CT slice. Head. Field of view 700x700 mm.
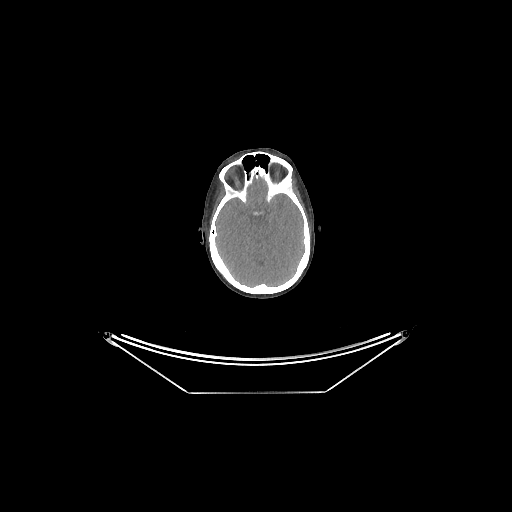
The brain lies within <bbox>215, 171, 304, 286</bbox>.